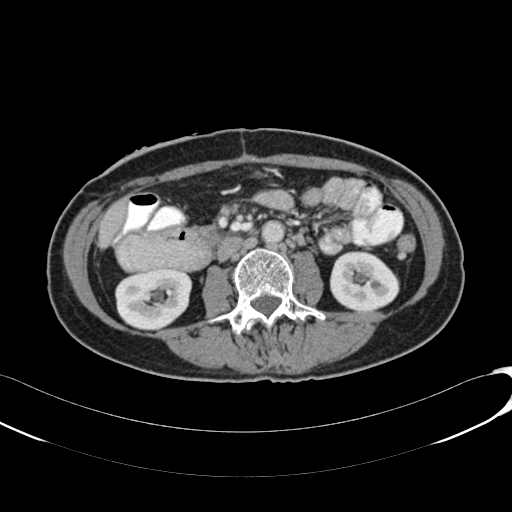 CT
Liver: rect(98, 199, 124, 246).
Kidney: rect(116, 269, 185, 328); rect(331, 252, 397, 311).